Abdomen, CT, 512x512 px
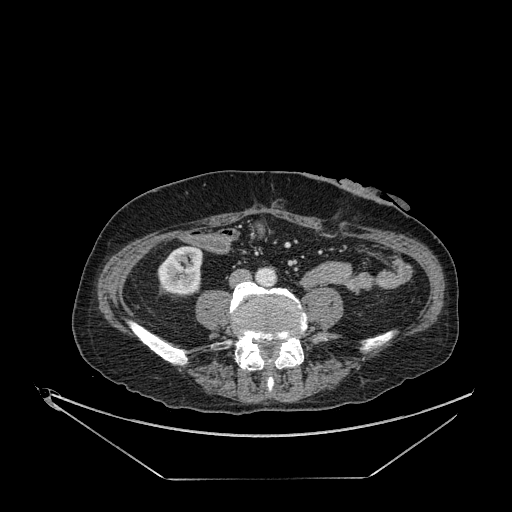

Annotated regions:
• kidney: 158:247:201:294